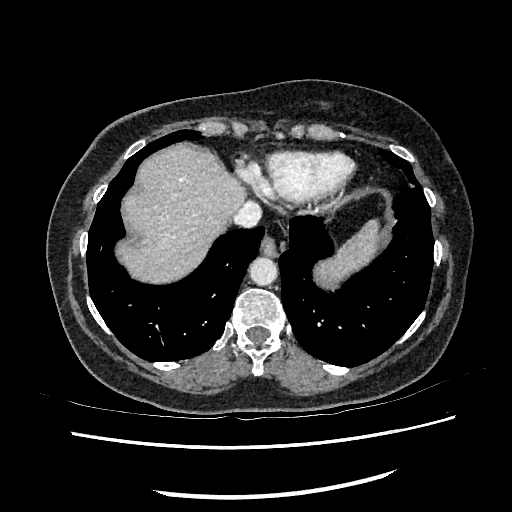
Computed tomography, Image size 512x512
The liver is located at x1=118 y1=146 x2=243 y2=281.